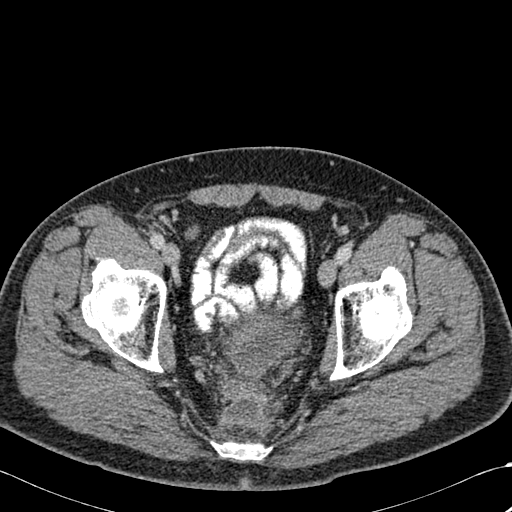 CT image

bone: rect(330, 266, 412, 379); rect(82, 258, 166, 372); rect(215, 442, 267, 459)